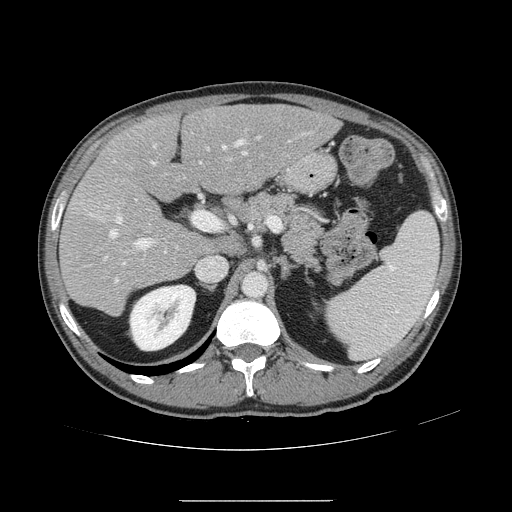
Image size 512x512, Computed tomography, Abdomen
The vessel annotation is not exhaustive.
Principal 15 of 16 hepatic vessel regions = left=222, top=146, right=226, bottom=148; left=105, top=257, right=107, bottom=258; left=151, top=162, right=155, bottom=163; left=288, top=140, right=290, bottom=142; left=153, top=144, right=155, bottom=147; left=304, top=133, right=310, bottom=133; left=243, top=151, right=245, bottom=154; left=236, top=140, right=244, bottom=144; left=116, top=213, right=122, bottom=222; left=110, top=229, right=117, bottom=237; left=136, top=238, right=151, bottom=251; left=257, top=137, right=259, bottom=138; left=206, top=148, right=208, bottom=149; left=115, top=278, right=118, bottom=282; left=193, top=211, right=204, bottom=229.